CT slice; Abdomen; Slice 537/845; Image width 472 mm

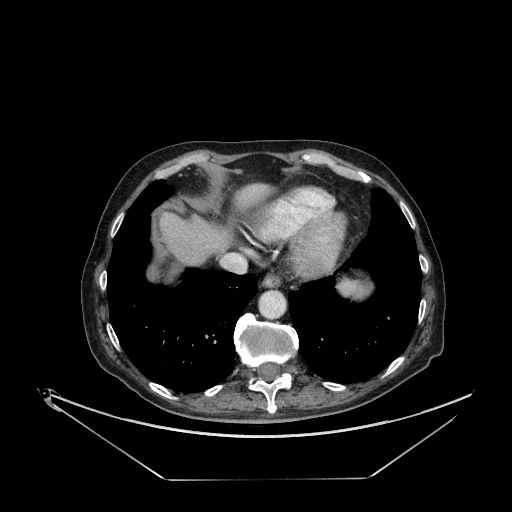 Liver = x1=160 y1=212 x2=228 y2=265, x1=237 y1=185 x2=268 y2=206.